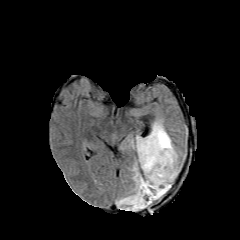
FLAIR magnetic resonance.
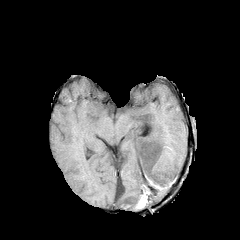
T1-weighted MR image.
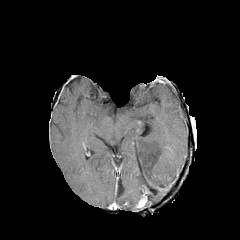
Post-contrast T1-weighted MRI of the same slice.
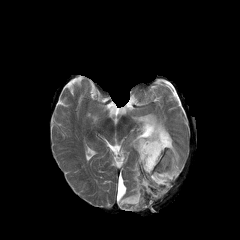
Same slice, T2-weighted MR image.
• edema: <box>116,118,180,211</box>
• non-enhancing tumor core: <box>157,184,171,191</box>